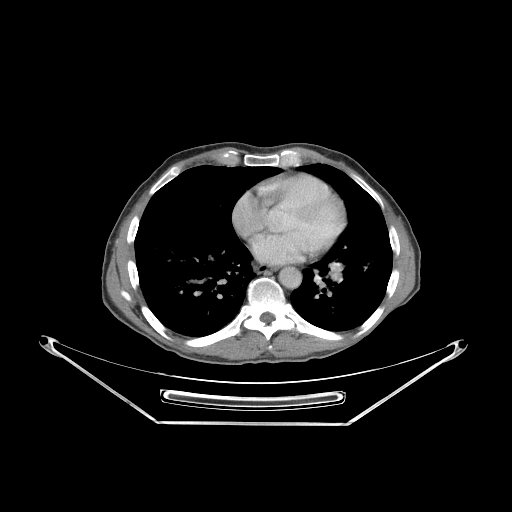
512x512, Computed tomography
2 lung regions are bounded by rect(135, 165, 279, 336); rect(290, 164, 392, 330). 10 bone regions are located at rect(390, 227, 399, 254); rect(244, 154, 278, 165); rect(150, 169, 176, 193); rect(128, 261, 138, 288); rect(142, 307, 168, 338); rect(360, 183, 382, 205); rect(358, 308, 382, 334); rect(387, 270, 398, 296); rect(186, 278, 341, 346); rect(127, 217, 138, 242).